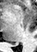
Magnetic resonance.
Posterior hippocampus = x1=12, y1=43, x2=15, y2=43.